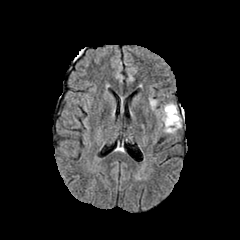
FLAIR MRI.
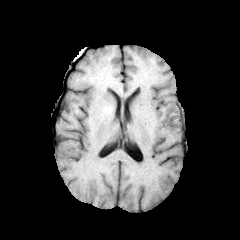
Same slice, T1-weighted MR image.
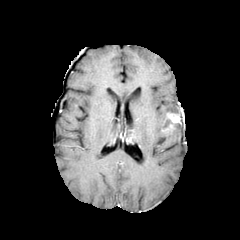
Same slice, post-contrast T1-weighted MRI.
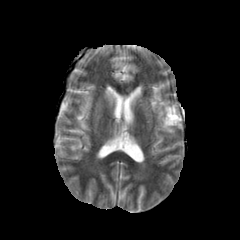
Same slice, T2-weighted magnetic resonance.
Image size 240x240. Brain.
Findings:
• edema: [x1=168, y1=122, x2=182, y2=136], [x1=156, y1=101, x2=181, y2=135], [x1=149, y1=98, x2=158, y2=111]
• enhancing tumor: [x1=165, y1=112, x2=181, y2=131]
• non-enhancing tumor core: [x1=163, y1=128, x2=174, y2=135]